Lower abdomen. Computed tomography.
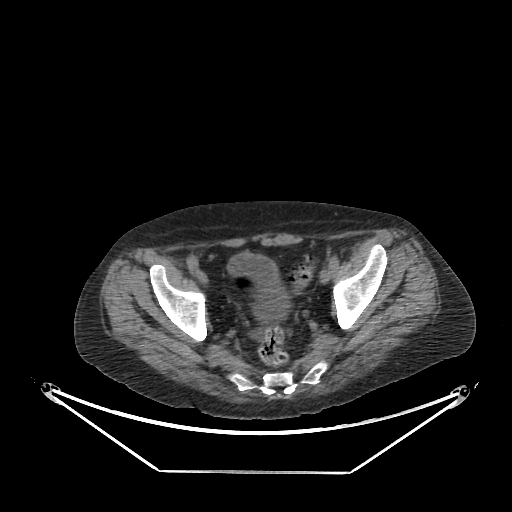
Urinary bladder = <box>227,250,292,335</box>.